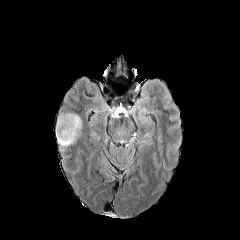
FLAIR MR image.
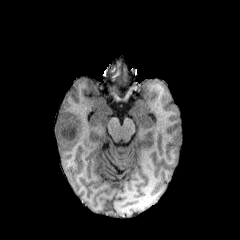
T1-weighted MR image.
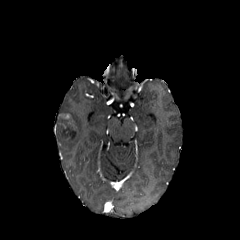
Same slice, post-contrast T1-weighted magnetic resonance.
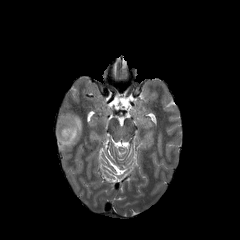
T2-weighted MR image.
Brain
The edema is at x1=56, y1=113, x2=82, y2=152. The non-enhancing tumor core appears at x1=56, y1=115, x2=78, y2=141. The enhancing tumor appears at x1=58, y1=113, x2=72, y2=119.